CT scan slice, Liver

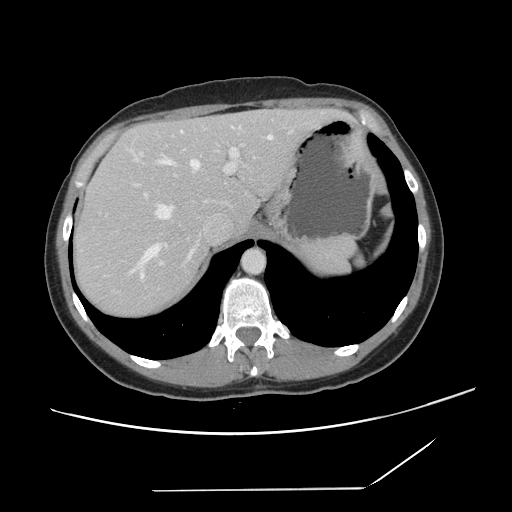

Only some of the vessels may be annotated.
The largest 15 hepatic vessel regions (of 19) are bounded by <bbox>190, 160, 199, 168</bbox>, <bbox>137, 244, 161, 280</bbox>, <bbox>224, 162, 235, 173</bbox>, <bbox>145, 194, 147, 196</bbox>, <bbox>161, 154, 163, 156</bbox>, <bbox>160, 158, 172, 164</bbox>, <bbox>230, 148, 238, 159</bbox>, <bbox>134, 184, 139, 186</bbox>, <bbox>156, 205, 172, 218</bbox>, <bbox>129, 149, 132, 151</bbox>, <bbox>129, 270, 133, 273</bbox>, <bbox>159, 262, 163, 264</bbox>, <bbox>134, 152, 142, 161</bbox>, <bbox>163, 244, 166, 246</bbox>, <bbox>268, 136, 271, 138</bbox>.